Slice 82 of 155 | Brain | 240x240
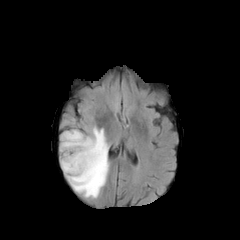
FLAIR magnetic resonance.
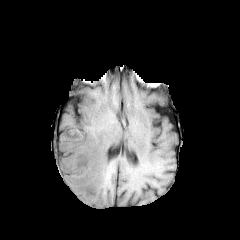
T1-weighted MR image.
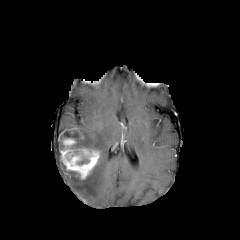
Post-contrast T1-weighted MR of the same slice.
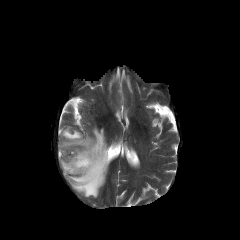
T2-weighted magnetic resonance of the same slice.
Edema — x1=61, y1=127, x2=109, y2=198.
Enhancing tumor — x1=59, y1=137, x2=101, y2=180.